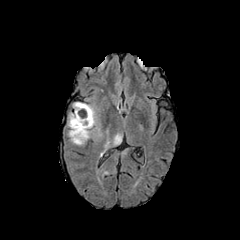
FLAIR MR image.
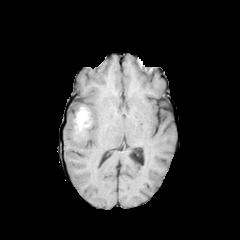
T1-weighted MR image of the same slice.
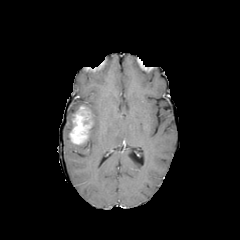
Post-contrast T1-weighted MR image.
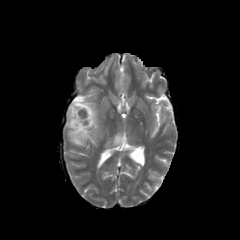
Same slice, T2-weighted MRI.
Enhancing tumor = x1=69 y1=113 x2=92 y2=144.
Non-enhancing tumor core = x1=75 y1=106 x2=94 y2=125.
Edema = x1=68 y1=112 x2=73 y2=128, x1=113 y1=133 x2=122 y2=144, x1=73 y1=102 x2=97 y2=138.